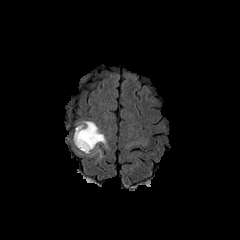
FLAIR MR image.
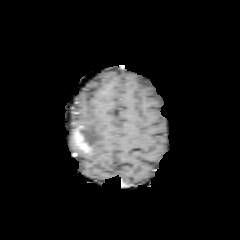
T1-weighted MR.
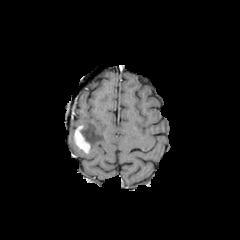
Post-contrast T1-weighted MR.
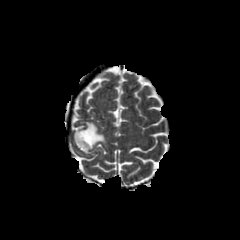
Same slice, T2-weighted MR image.
non-enhancing_tumor_core:
  - left=80, top=130, right=94, bottom=148
enhancing_tumor:
  - left=74, top=125, right=90, bottom=153
edema:
  - left=80, top=121, right=106, bottom=153